FLAIR MRI.
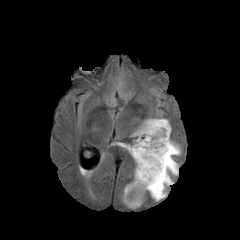
T1-weighted magnetic resonance.
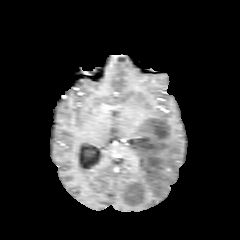
Post-contrast T1-weighted magnetic resonance.
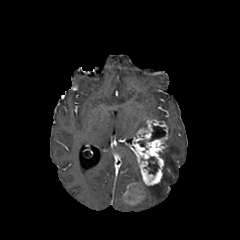
T2-weighted MRI.
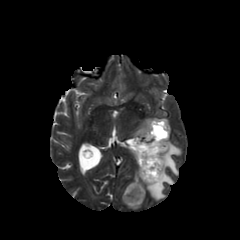
Image size 240x240
The enhancing tumor is at 122,119,169,207. 3 edema regions are bounded by 156,118,170,133; 116,142,140,181; 145,138,181,201. 2 non-enhancing tumor core regions are bounded by 150,126,165,140; 148,161,158,174.